CT slice

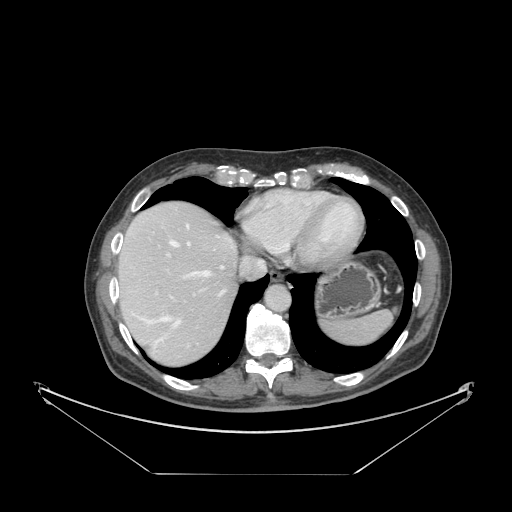

Segmented structures:
- spleen: box(322, 309, 394, 345)